Abdomen | CT scan slice
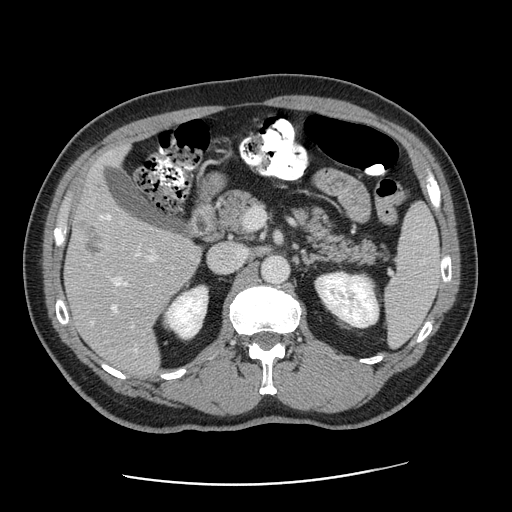
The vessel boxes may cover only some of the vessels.
liver_tumor:
  - 73 217 108 258
  - 93 182 104 192
hepatic_vessel:
  - 114 278 127 284
  - 113 306 117 311
  - 138 252 140 254
  - 92 322 93 323
  - 99 215 110 219
  - 148 250 154 260